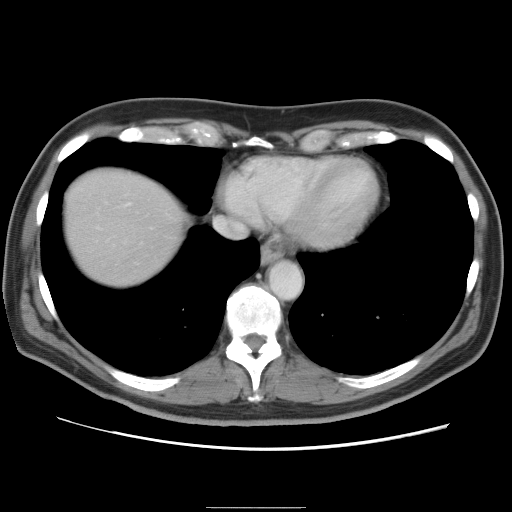
Computed tomography. Liver.
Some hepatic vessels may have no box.
The hepatic vessel lies within bbox(123, 202, 129, 204).